512x512 px | CT slice

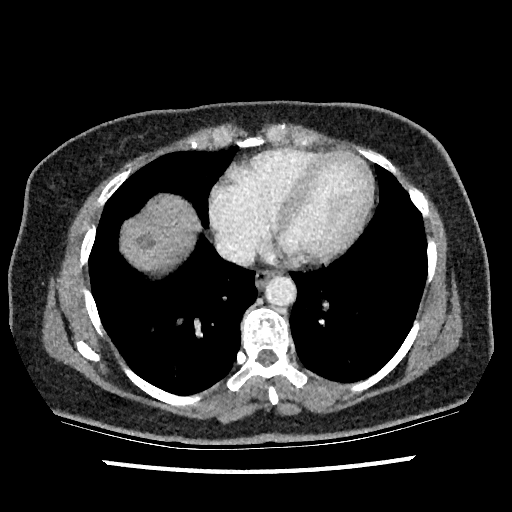 liver:
  - (123,197,195,268)
liver_lesion:
  - (138,235,155,249)